FLAIR MRI.
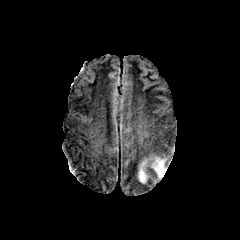
T1-weighted MR image.
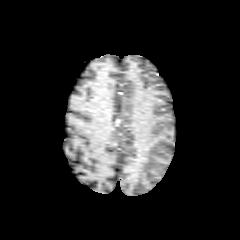
Post-contrast T1-weighted MRI.
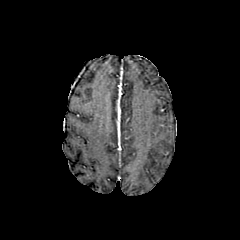
T2-weighted magnetic resonance.
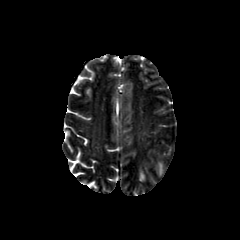
240x240 px
<segmentation>
  <edema>(139,170,145,181), (156,161,163,175)</edema>
</segmentation>